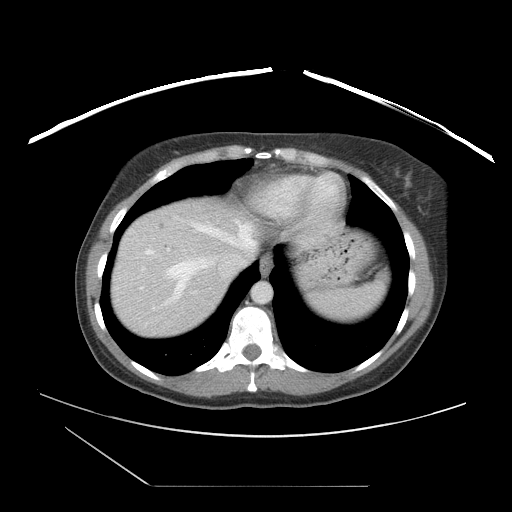

Liver | CT scan slice
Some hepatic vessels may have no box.
Segmented structures:
* hepatic vessel: {"x1": 167, "y1": 248, "x2": 169, "y2": 250}, {"x1": 218, "y1": 254, "x2": 244, "y2": 276}, {"x1": 194, "y1": 221, "x2": 255, "y2": 253}, {"x1": 140, "y1": 287, "x2": 142, "y2": 289}, {"x1": 163, "y1": 259, "x2": 213, "y2": 304}, {"x1": 146, "y1": 250, "x2": 152, "y2": 254}